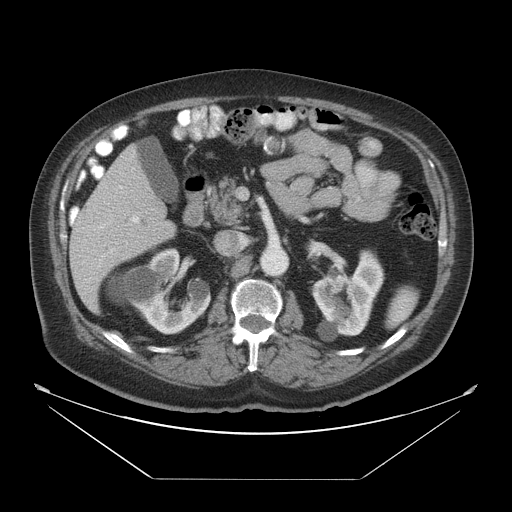

CT image. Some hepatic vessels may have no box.
hepatic vessel: {"x1": 132, "y1": 217, "x2": 138, "y2": 221}